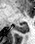
Magnetic resonance, Hippocampus
Annotated regions:
* posterior hippocampus: box(12, 23, 27, 32)